CT scan slice.
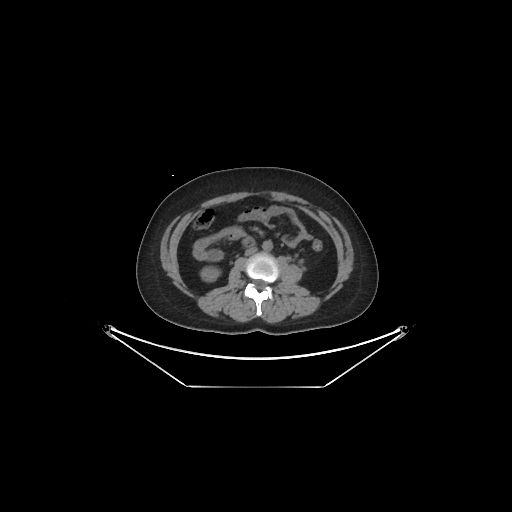
kidney:
  - region(202, 269, 218, 280)